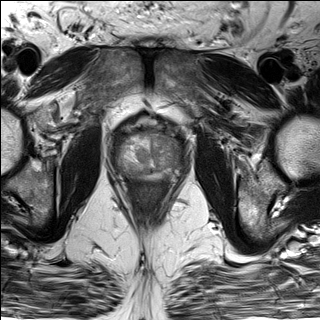
T2-weighted MR.
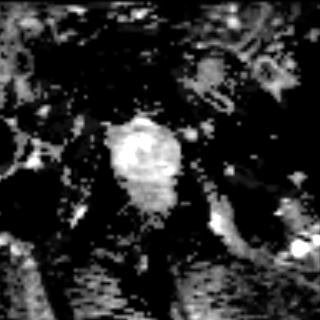
ADC MR.
Prostate.
<segmentation>
  <prostate_transition_zone>(x1=115, y1=132, x2=182, y2=174)</prostate_transition_zone>
  <prostate_peripheral_zone>(x1=117, y1=168, x2=176, y2=182)</prostate_peripheral_zone>
</segmentation>